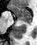
Medial temporal lobe. 37x45. MR.

The posterior hippocampus is located at [x1=22, y1=20, x2=31, y2=22]. The anterior hippocampus is bounded by [x1=11, y1=5, x2=31, y2=19].